Computed tomography, Field of view 360x360 mm, Image size 512x512, Chest
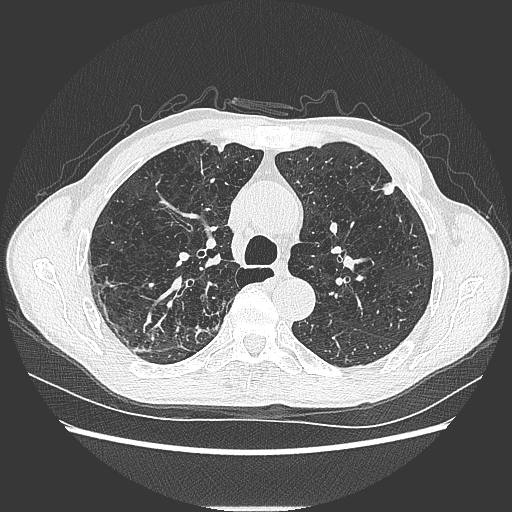 Lung tumor at rect(195, 296, 226, 336).